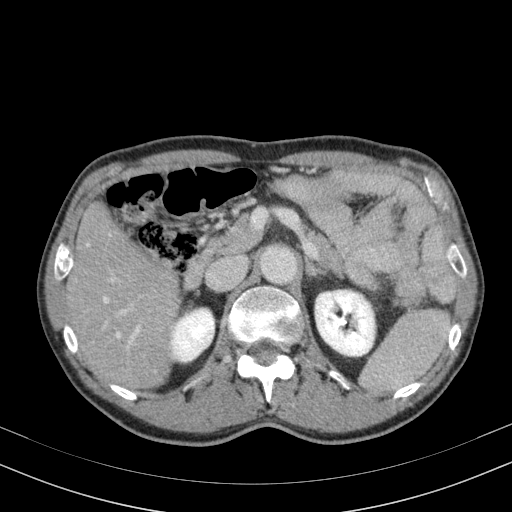 512x512; Computed tomography; Abdomen
{
  "kidney": [
    "<box>315,290,374,355</box>",
    "<box>171,309,213,360</box>"
  ],
  "liver": [
    "<box>66,202,179,389</box>"
  ]
}